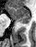 36x47 px | Medial temporal lobe | MR image
<segmentation>
  <posterior_hippocampus>l=21, t=22, r=27, b=23</posterior_hippocampus>
  <anterior_hippocampus>l=8, t=7, r=31, b=21</anterior_hippocampus>
</segmentation>